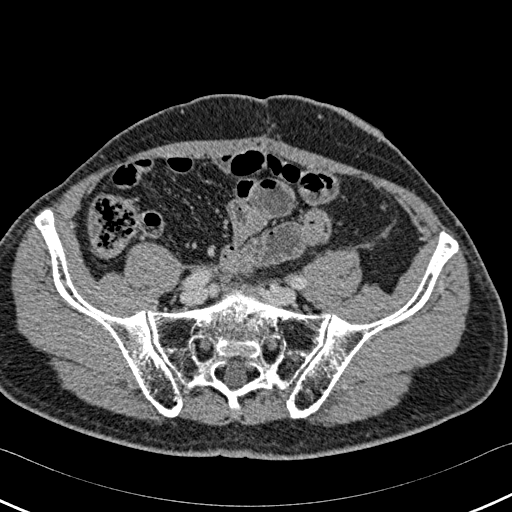 Image size 512x512 | CT scan slice

Segmented structures:
* bone: box=[35, 210, 457, 418]